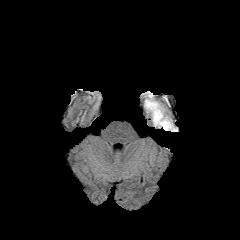
FLAIR MRI.
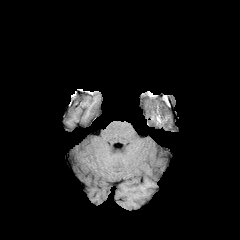
Same slice, T1-weighted MRI.
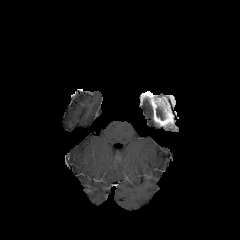
Post-contrast T1-weighted MR image.
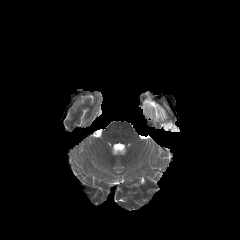
T2-weighted MR of the same slice.
Enhancing tumor — 143,94,176,129.
Edema — 141,100,151,115.
Non-enhancing tumor core — 154,95,171,112; 145,100,153,117.